Field of view 240x240 mm, Slice index 70, Brain
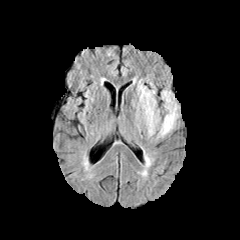
FLAIR magnetic resonance.
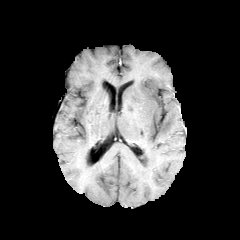
T1-weighted MR image.
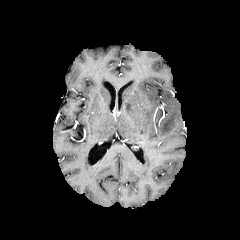
Same slice, post-contrast T1-weighted magnetic resonance.
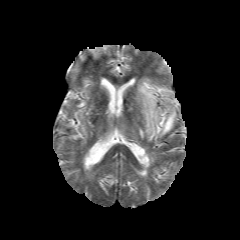
T2-weighted MR image.
edema:
  - 137,79,178,137